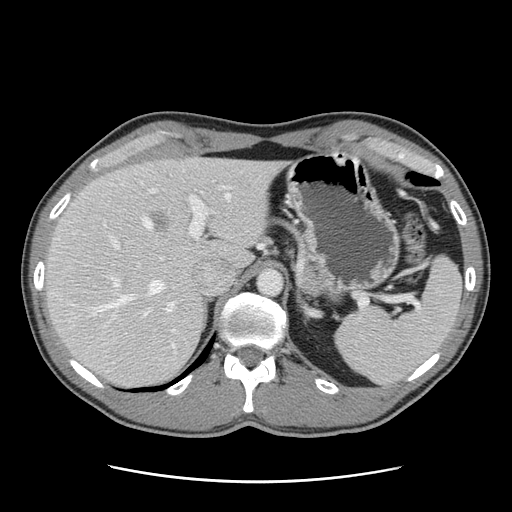
CT image, Abdomen
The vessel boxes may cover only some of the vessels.
Top 15 of 18 hepatic vessel regions: box=[103, 223, 105, 225]; box=[225, 193, 228, 199]; box=[109, 313, 114, 321]; box=[92, 295, 131, 315]; box=[222, 186, 227, 187]; box=[143, 218, 151, 228]; box=[149, 189, 154, 192]; box=[109, 276, 118, 287]; box=[69, 304, 74, 305]; box=[165, 302, 173, 311]; box=[172, 343, 175, 352]; box=[149, 281, 162, 292]; box=[189, 196, 208, 238]; box=[143, 308, 149, 315]; box=[111, 238, 118, 248].
Liver tumor: box=[152, 213, 166, 229].